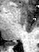 MRI; Medial temporal lobe
{
  "posterior_hippocampus": [
    "(x1=10, y1=43, x2=16, y2=46)"
  ]
}